FLAIR MR.
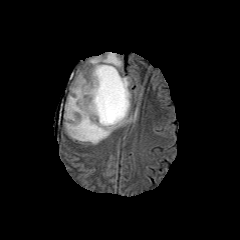
T1-weighted MR.
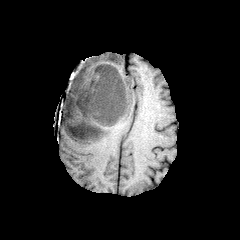
Post-contrast T1-weighted MRI.
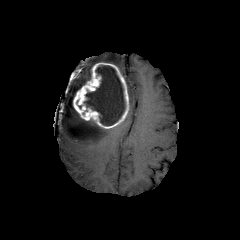
T2-weighted MR image.
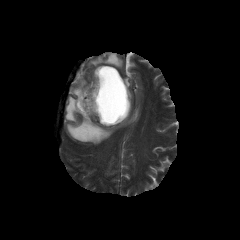
Brain, 240x240
Segmented structures:
* edema: left=64, top=52, right=139, bottom=144
* non-enhancing tumor core: left=86, top=66, right=125, bottom=125
* enhancing tumor: left=72, top=62, right=129, bottom=128; left=74, top=68, right=82, bottom=79